FLAIR MRI.
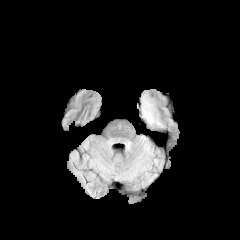
T1-weighted MR.
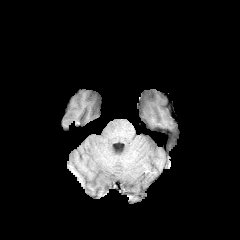
Post-contrast T1-weighted magnetic resonance.
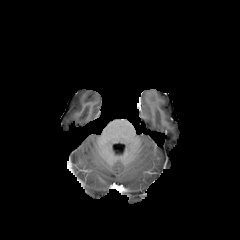
T2-weighted MR image.
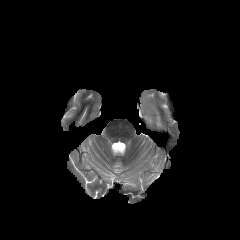
The edema is located at 141,94,161,126.